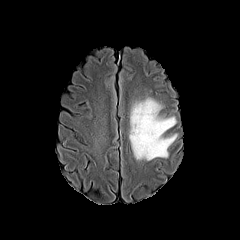
FLAIR MRI.
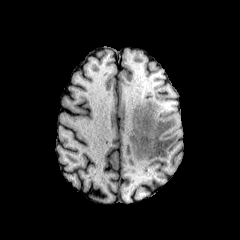
Same slice, T1-weighted magnetic resonance.
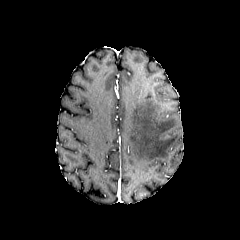
Same slice, post-contrast T1-weighted magnetic resonance.
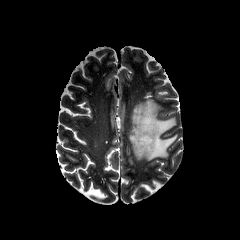
T2-weighted MR.
The edema appears at rect(129, 99, 176, 161).